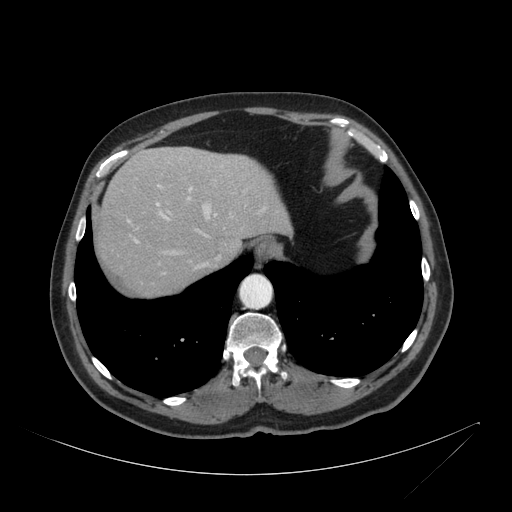

CT image.

Liver at l=96, t=147, r=292, b=295.